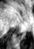

MRI. Hippocampus.
Segmented structures:
• posterior hippocampus: x1=17 y1=32 x2=25 y2=40